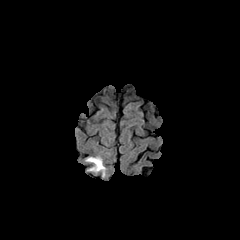
FLAIR MR.
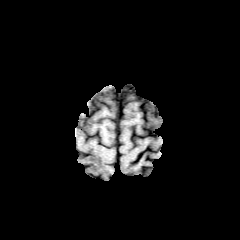
Same slice, T1-weighted magnetic resonance.
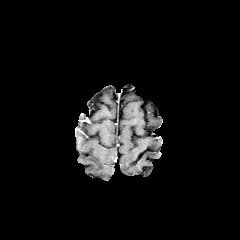
Post-contrast T1-weighted MR image.
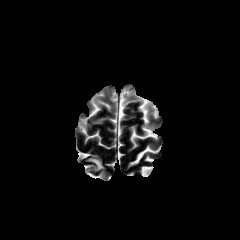
T2-weighted MR.
Brain
{
  "edema": [
    "<box>85,155,106,177</box>"
  ]
}